FLAIR MR.
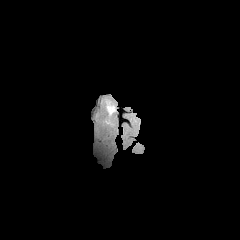
T1-weighted magnetic resonance.
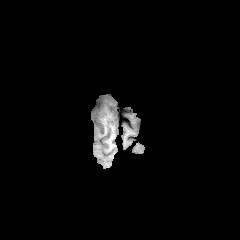
Post-contrast T1-weighted MR image.
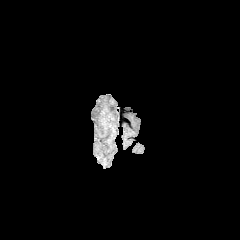
T2-weighted magnetic resonance.
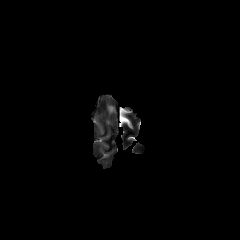
240x240 | Head
The edema appears at (left=105, top=100, right=115, bottom=124).